FLAIR MRI.
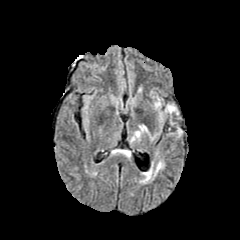
T1-weighted MR.
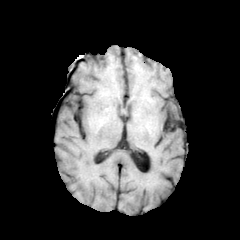
Post-contrast T1-weighted MRI.
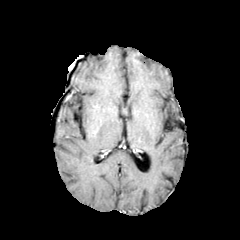
T2-weighted magnetic resonance.
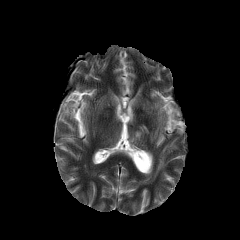
Head
edema: [135, 126, 146, 137], [152, 95, 179, 126], [144, 162, 162, 180]